Brain, 240x240 px
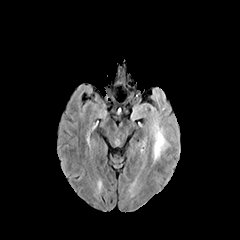
FLAIR MR image.
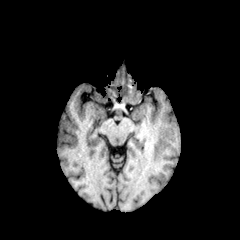
T1-weighted MR image.
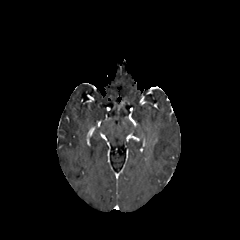
Post-contrast T1-weighted magnetic resonance.
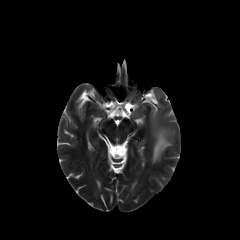
T2-weighted magnetic resonance of the same slice.
Edema at 153 126 168 160.